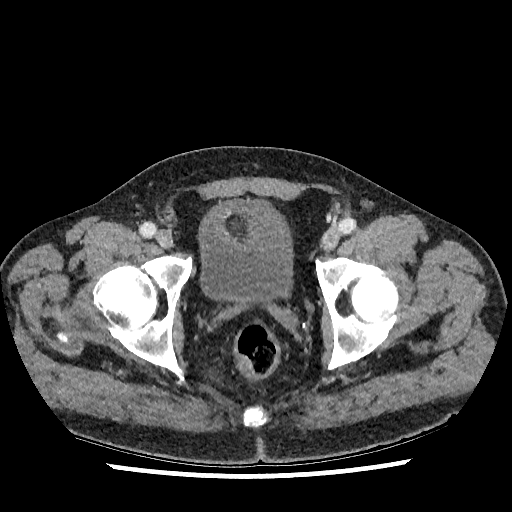
Pelvis. Computed tomography.
Urinary bladder: x1=199, y1=199, x2=293, y2=309.